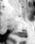

Image size 35x44. MRI. Hippocampus. posterior hippocampus: x1=16, y1=30, x2=25, y2=37